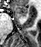
Medial temporal lobe; Magnetic resonance
<segmentation>
  <anterior_hippocampus>bbox=[14, 4, 27, 16]</anterior_hippocampus>
</segmentation>